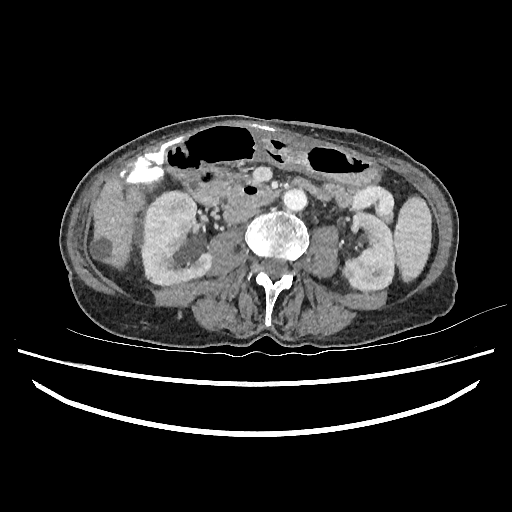
Computed tomography | Abdomen

kidney: box(142, 191, 211, 285); box(345, 213, 394, 290) | liver lesion: box(91, 239, 111, 259); box(133, 235, 137, 255) | liver: box(91, 179, 144, 267)